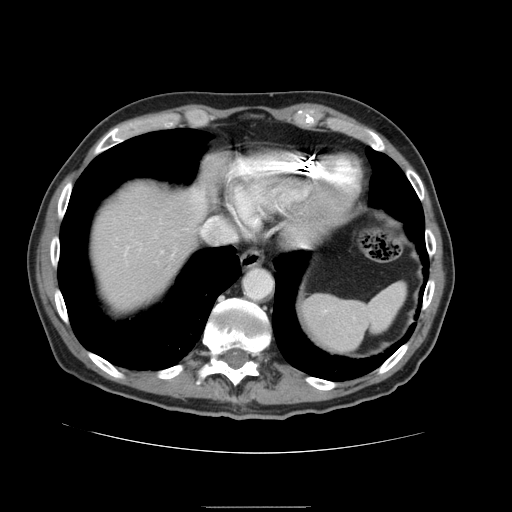 CT; Abdomen

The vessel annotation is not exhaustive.
hepatic vessel: 203:219:217:232